Brain.
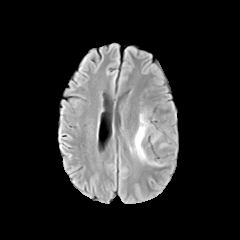
FLAIR MR.
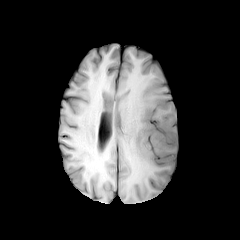
T1-weighted MR image.
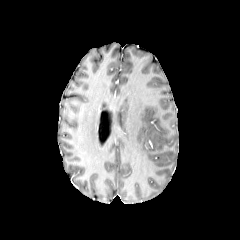
Post-contrast T1-weighted MR of the same slice.
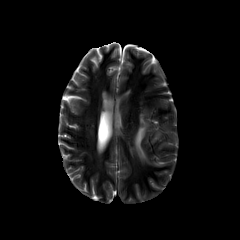
Same slice, T2-weighted MRI.
{"edema": ["127:108:165:166"]}